CT image | Slice 56/537
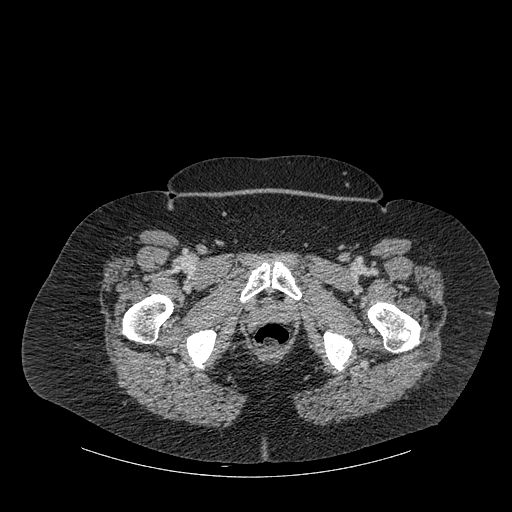

{
  "bone": [
    "<bbox>122, 294, 173, 343</bbox>",
    "<bbox>324, 332, 352, 370</bbox>",
    "<bbox>240, 261, 301, 302</bbox>",
    "<bbox>368, 302, 420, 352</bbox>",
    "<bbox>186, 330, 216, 368</bbox>"
  ]
}